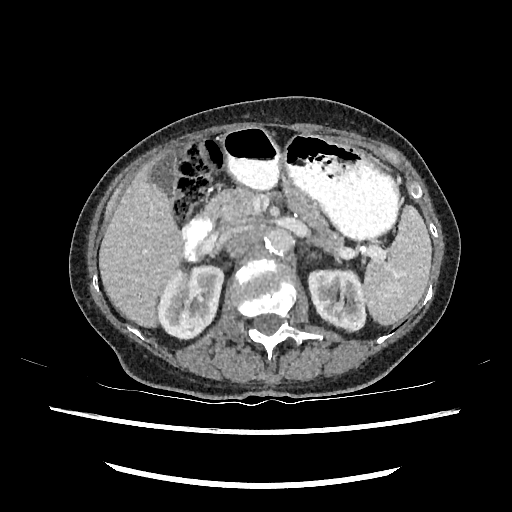 Liver. CT slice.

The liver is at 100:163:182:327. 2 kidney regions appear at 159:267:222:337, 309:271:364:329.